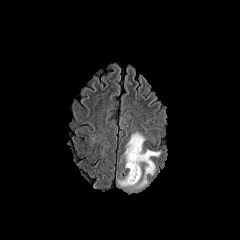
FLAIR magnetic resonance.
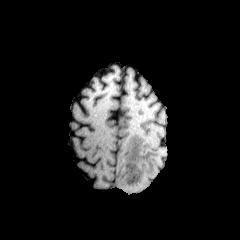
T1-weighted magnetic resonance.
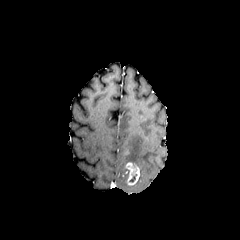
Post-contrast T1-weighted magnetic resonance.
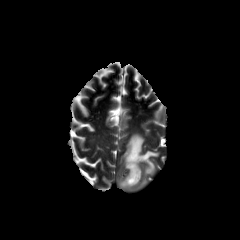
T2-weighted MRI of the same slice.
Head
• enhancing tumor: region(125, 162, 140, 185)
• edema: region(117, 133, 158, 192)